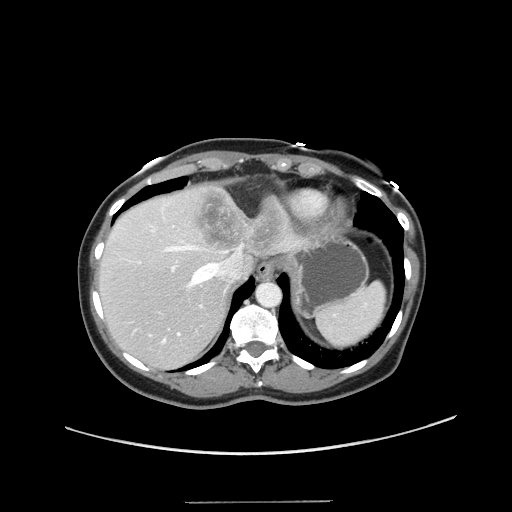
CT image | Liver
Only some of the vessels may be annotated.
Hepatic vessel: bounding box box(178, 332, 179, 334); box(172, 266, 174, 269); box(138, 261, 139, 262); box(163, 338, 165, 342); box(167, 245, 193, 249); box(152, 228, 154, 229); box(191, 251, 241, 284).
Liver tumor: bounding box box(192, 187, 286, 256).